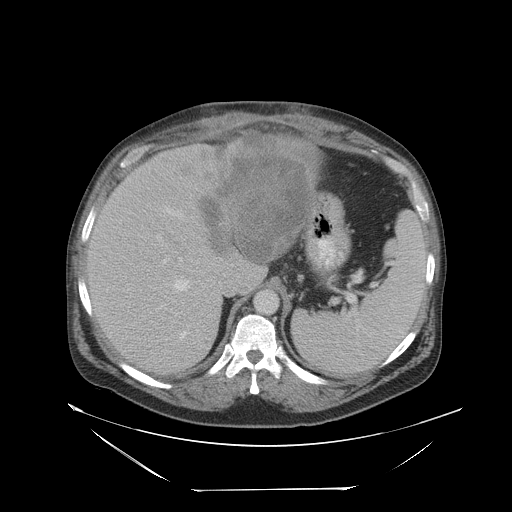

Liver, CT slice
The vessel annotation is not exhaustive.
Segmented structures:
- hepatic vessel: (181, 332, 186, 337), (173, 277, 189, 291), (164, 206, 183, 218), (163, 256, 167, 263), (178, 257, 181, 260)
- liver tumor: (197, 139, 310, 262), (179, 162, 199, 179)